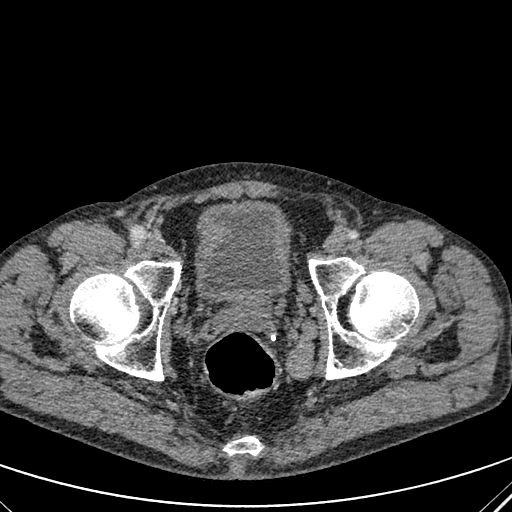 Pelvis | CT
Annotated regions:
• urinary bladder: rect(201, 208, 282, 294)